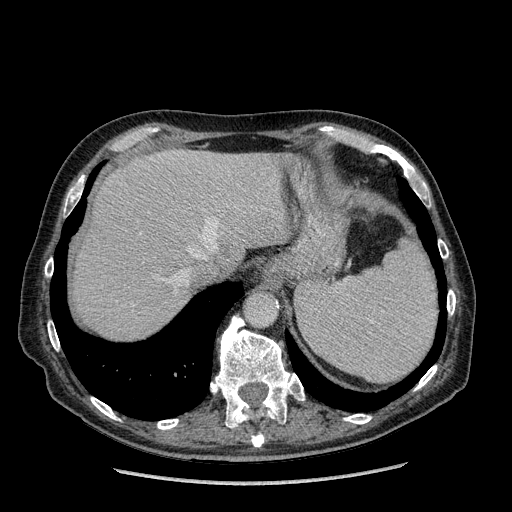

CT scan slice.

The liver is bounded by l=74, t=150, r=284, b=340.